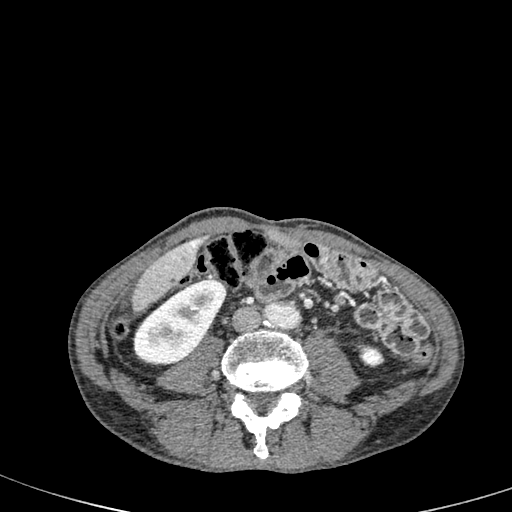
512x512, CT scan slice
2 kidney regions are bounded by (134, 280, 224, 363), (361, 348, 382, 364). The liver is located at (132, 236, 206, 310).